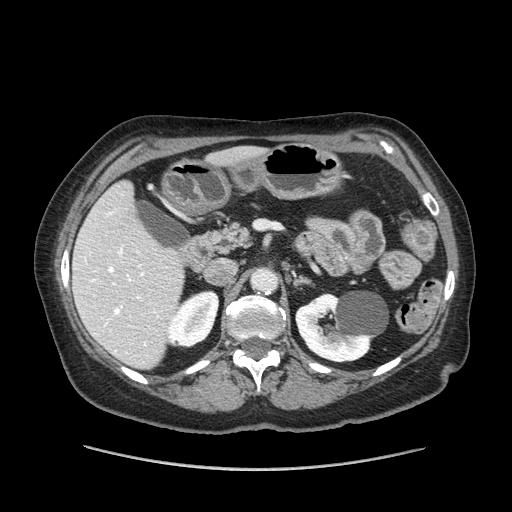
CT scan slice; Abdomen

The pancreas is at 215:222:252:253.